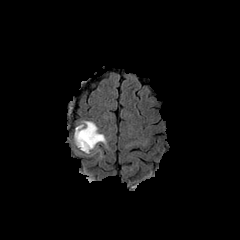
FLAIR MRI.
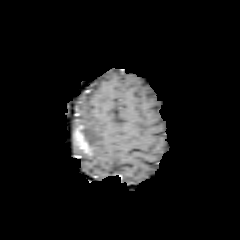
Same slice, T1-weighted MRI.
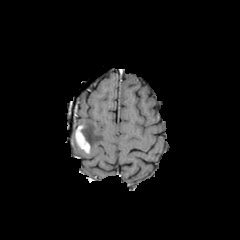
Same slice, post-contrast T1-weighted magnetic resonance.
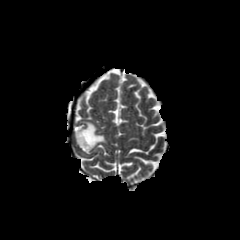
T2-weighted MRI.
Head
Segmented structures:
• edema: box=[82, 121, 106, 153]
• enhancing tumor: box=[75, 125, 90, 153]
• non-enhancing tumor core: box=[81, 130, 92, 147]